Abdomen | Computed tomography | Slice 36/91

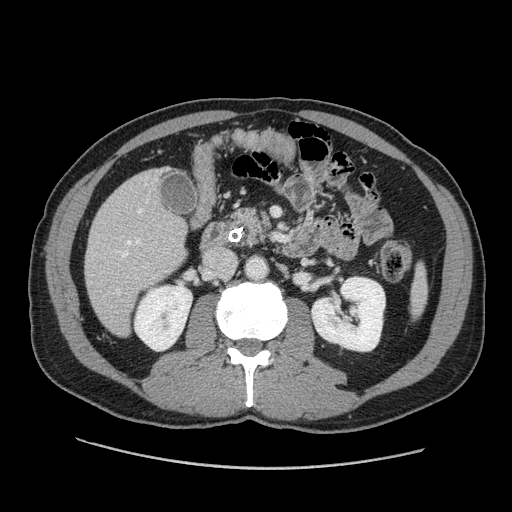

{
  "pancreas": [
    "[x1=227, y1=205, x2=273, y2=249]"
  ]
}